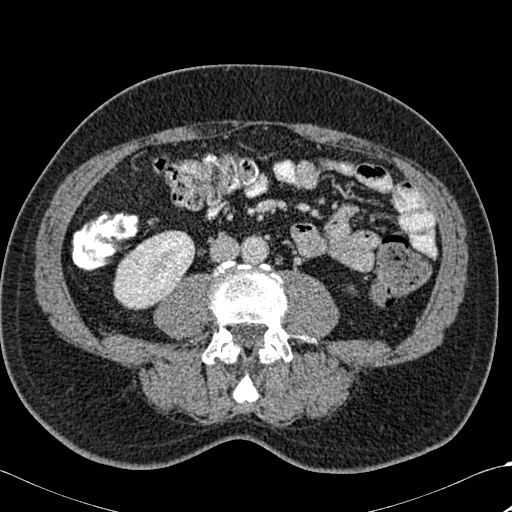
Abdomen | 512x512 px | CT scan slice

The kidney appears at [114, 231, 194, 308]. The bone is located at [202, 261, 292, 402].